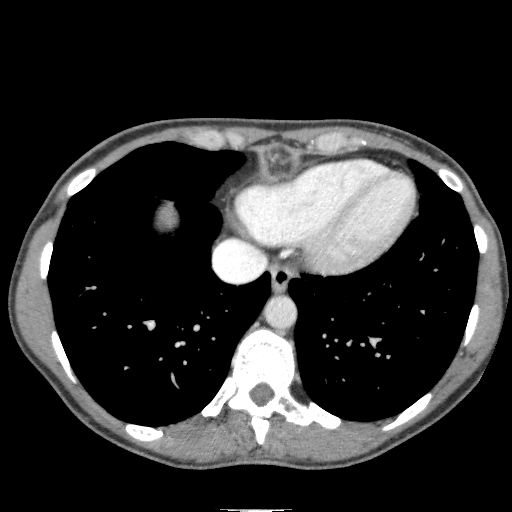 Computed tomography, 512x512 px

Segmented structures:
• liver: x1=163 y1=209 x2=173 y2=224